Slice index 72 | Computed tomography | Abdomen
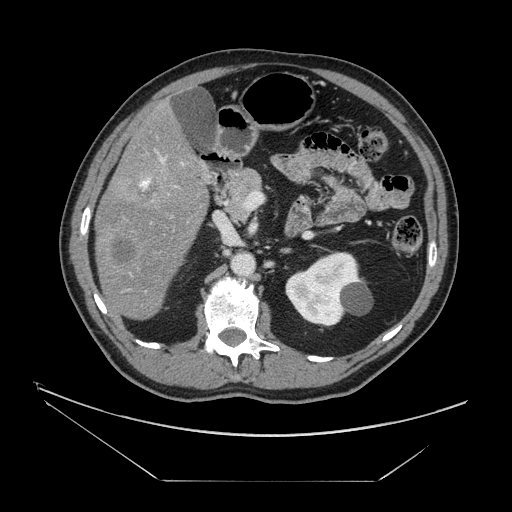
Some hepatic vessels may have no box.
Annotated regions:
• hepatic vessel: 160,158,164,161
• liver tumor: 130,176,160,198; 114,240,137,265